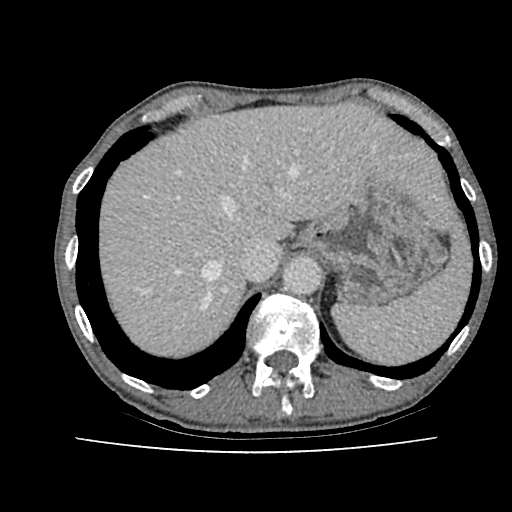

CT scan slice. Abdomen. 512x512 px.
The liver is at 97,104,450,356.